Slice 72 of 155. 240x240. Head.
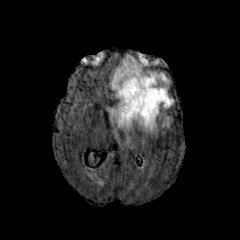
FLAIR MR image.
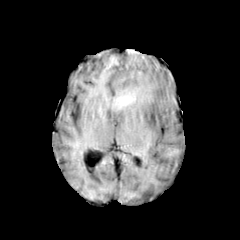
T1-weighted MR image.
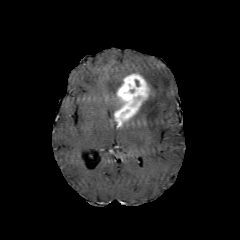
Post-contrast T1-weighted MRI.
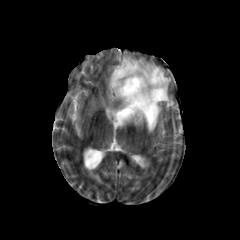
T2-weighted MRI of the same slice.
The edema lies within <bbox>110, 55, 173, 130</bbox>. The enhancing tumor is bounded by <bbox>114, 73, 149, 127</bbox>.